Computed tomography; Image size 512x512

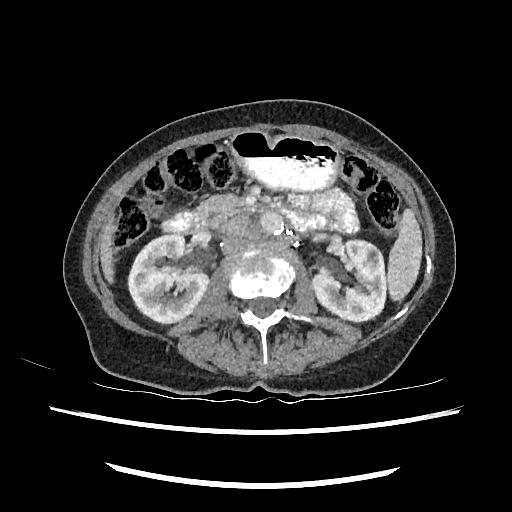 2 kidney regions are located at box=[129, 235, 207, 322]; box=[313, 241, 385, 320]. The liver is bounded by box=[101, 228, 112, 280].